Abdomen, CT

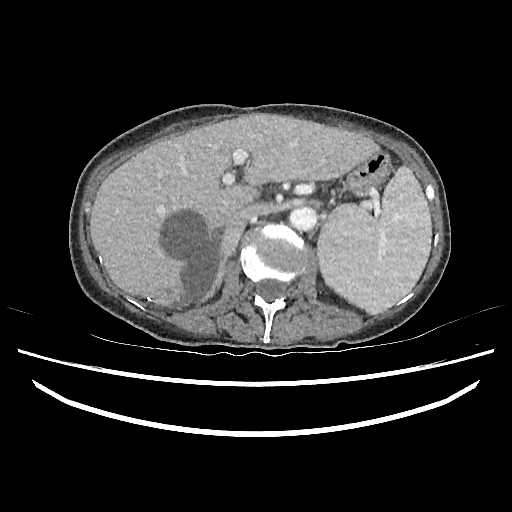 <segmentation>
  <liver_lesion>left=162, top=213, right=219, bottom=304</liver_lesion>
  <liver>left=90, top=115, right=375, bottom=305</liver>
</segmentation>